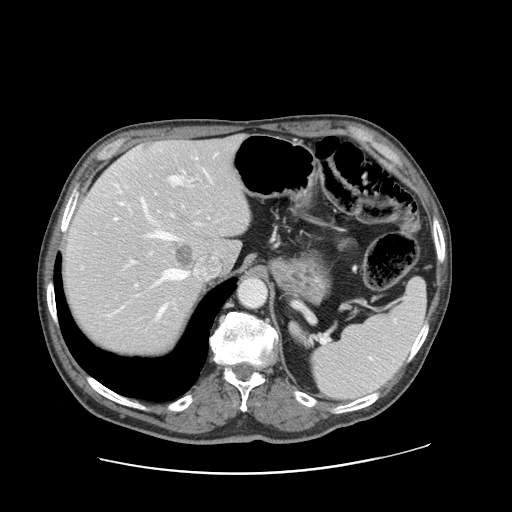 Image size 512x512, CT image, Abdomen

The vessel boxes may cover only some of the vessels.
hepatic_vessel:
  - 155,269,186,284
  - 157,305,165,318
  - 129,260,134,264
  - 203,169,205,172
  - 120,202,123,204
  - 118,307,122,310
  - 115,218,117,219
  - 149,232,174,239
  - 170,176,181,185
  - 142,200,146,213
  - 136,284,137,286
liver_tumor:
  - 176,246,193,268